CT image

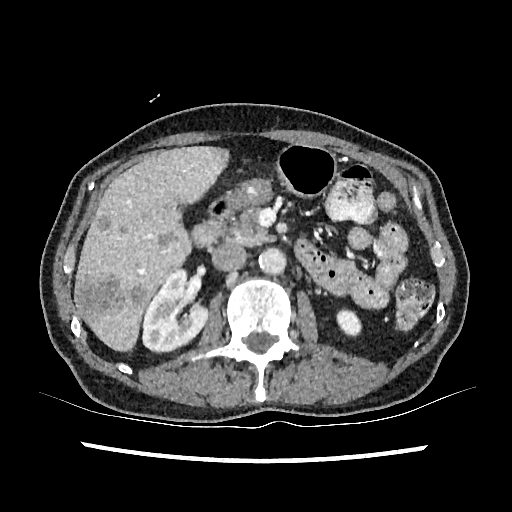 4 hepatic lesion regions are located at box=[75, 275, 125, 318]; box=[129, 286, 147, 308]; box=[97, 215, 110, 231]; box=[158, 231, 178, 246]. The liver is bounded by box=[75, 146, 227, 350]. 2 kidney regions are bounded by box=[143, 271, 207, 350]; box=[338, 311, 360, 334].